Computed tomography. Liver. 512x512 px.
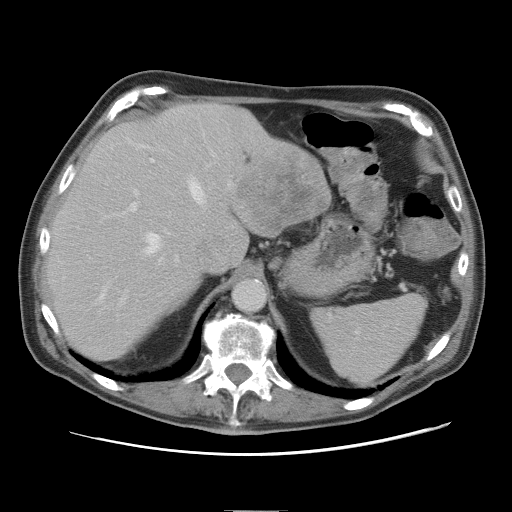

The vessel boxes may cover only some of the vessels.
Hepatic vessel at <box>212,152,213,154</box>, <box>136,145,143,147</box>, <box>131,204,137,210</box>, <box>190,179,204,202</box>, <box>228,182,232,186</box>, <box>100,289,105,299</box>, <box>146,234,160,253</box>, <box>121,298,125,303</box>, <box>151,159,154,161</box>, <box>176,257,179,261</box>, <box>135,191,138,194</box>.
Liver tumor at <box>237,157,326,234</box>.